CT scan slice, Slice index 157, 512x512 px 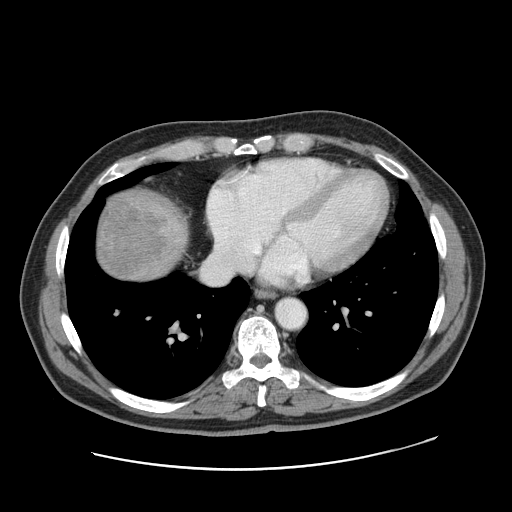

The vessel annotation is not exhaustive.
Annotated regions:
- liver tumor: 98, 193, 165, 277